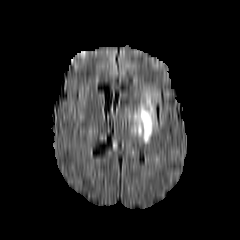
FLAIR MR.
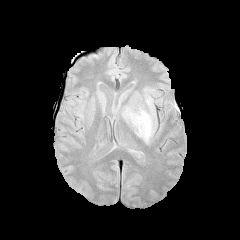
T1-weighted MR.
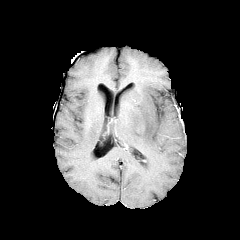
Post-contrast T1-weighted MR of the same slice.
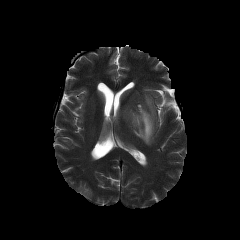
Same slice, T2-weighted magnetic resonance.
Image size 240x240. Head.
The edema is bounded by region(126, 94, 156, 144).